Head.
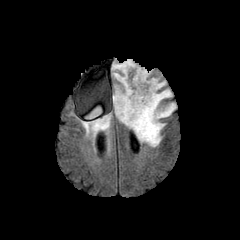
FLAIR magnetic resonance.
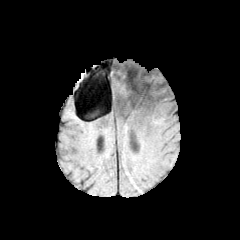
T1-weighted MR image.
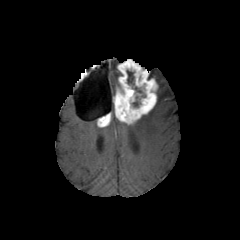
Post-contrast T1-weighted MR.
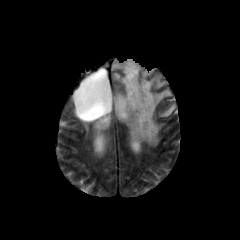
T2-weighted magnetic resonance.
2 enhancing tumor regions are bounded by [97, 112, 111, 126], [113, 60, 157, 123]. 4 edema regions appear at [156, 77, 165, 89], [130, 88, 176, 146], [112, 62, 119, 91], [86, 108, 109, 131]. The non-enhancing tumor core lies within [127, 70, 133, 83].